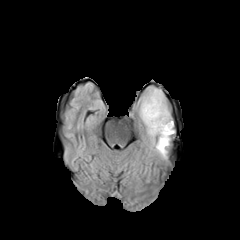
FLAIR magnetic resonance.
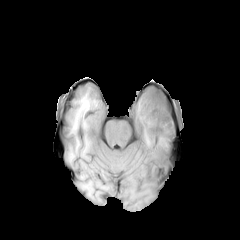
T1-weighted MR image of the same slice.
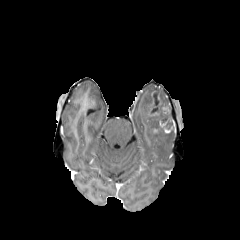
Same slice, post-contrast T1-weighted MR image.
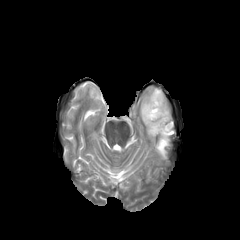
T2-weighted MR of the same slice.
<segmentation>
  <edema>[136,86,175,160]</edema>
  <non-enhancing_tumor_core>[146,86,174,134]</non-enhancing_tumor_core>
</segmentation>